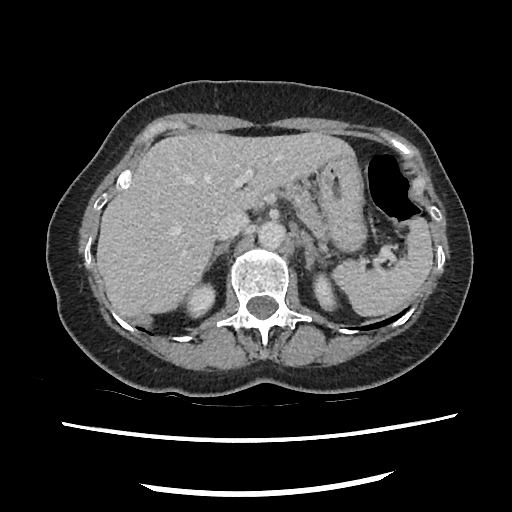

CT image
<segmentation>
  <pancreas>box(282, 188, 325, 233)</pancreas>
</segmentation>